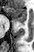

MR

The posterior hippocampus appears at rect(18, 22, 24, 26). The anterior hippocampus is at rect(9, 7, 26, 21).